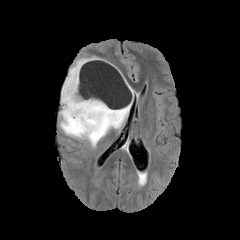
FLAIR MRI.
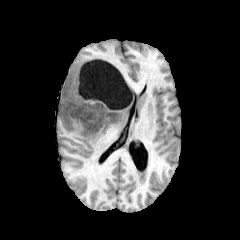
T1-weighted magnetic resonance of the same slice.
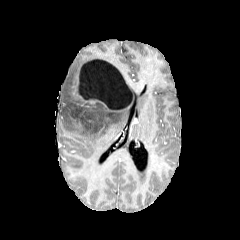
Same slice, post-contrast T1-weighted MRI.
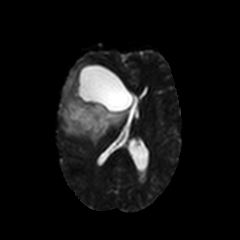
T2-weighted MRI.
240x240 px. Brain.
edema: box=[59, 57, 132, 146] | non-enhancing tumor core: box=[65, 74, 129, 130]